Abdomen; Slice 442 of 771; CT image
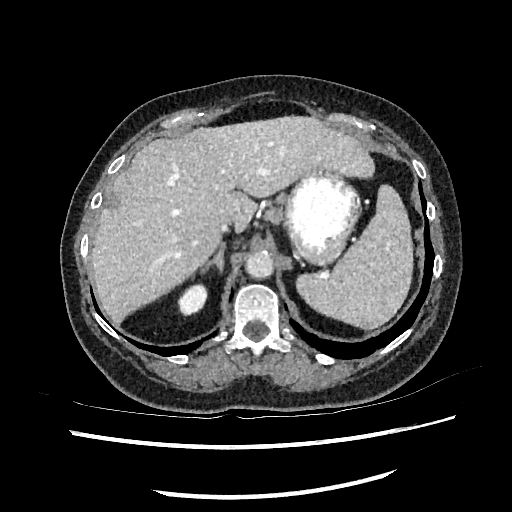 The kidney is located at l=180, t=286, r=205, b=313. The liver is bounded by l=90, t=116, r=374, b=324.